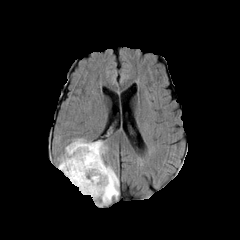
FLAIR magnetic resonance.
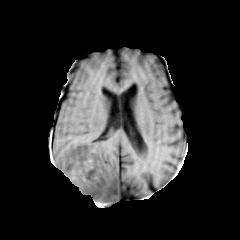
T1-weighted MR image.
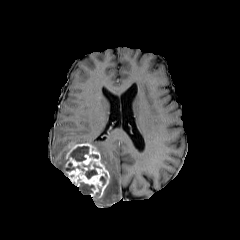
Same slice, post-contrast T1-weighted MRI.
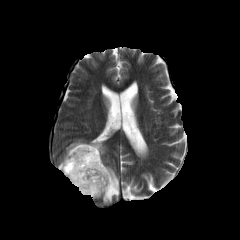
T2-weighted MR.
Head.
• edema: [79,184,91,193], [58,146,68,176], [88,141,119,203]
• enhancing tumor: [65,142,110,197]
• non-enhancing tumor core: [70,146,88,161], [85,169,97,178]